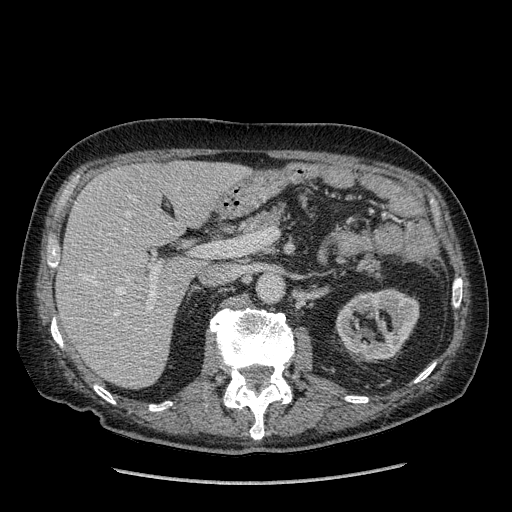
CT

The liver is bounded by [x1=56, y1=161, x2=251, y2=387]. The kidney lies within [x1=336, y1=289, x2=418, y2=360].